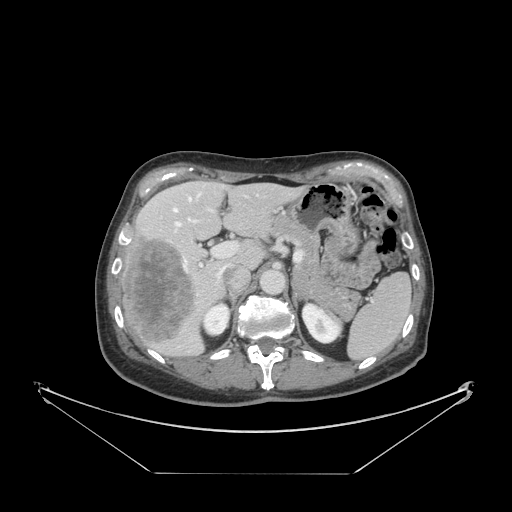

CT. Annotated regions:
• spleen: 349 274 410 358